Slice 475/574; Image size 512x512; Field of view 411 mm wide, 0.80 mm slice spacing; Abdomen; CT image 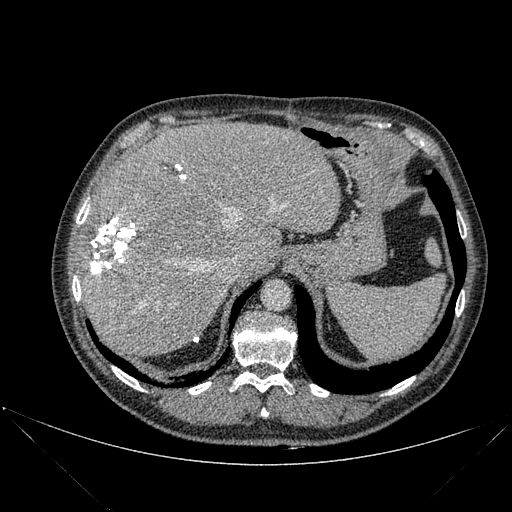 Liver lesion = (163, 163, 177, 175).
Liver = (81, 122, 340, 355).
Bone = (387, 376, 415, 394), (112, 366, 143, 390), (459, 218, 466, 237), (455, 296, 464, 316), (233, 371, 290, 393), (310, 384, 328, 397), (76, 203, 89, 224), (72, 276, 80, 300), (188, 382, 211, 394), (233, 320, 296, 371).
Lung = (87, 324, 144, 379), (174, 348, 228, 386), (294, 170, 465, 393), (230, 282, 260, 325).